Brain, Image width 240 mm
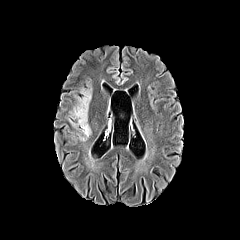
FLAIR MRI.
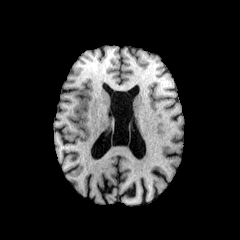
T1-weighted magnetic resonance of the same slice.
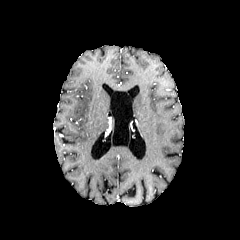
Post-contrast T1-weighted magnetic resonance.
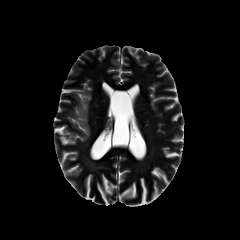
T2-weighted magnetic resonance.
The edema is bounded by <bbox>67, 88, 92, 141</bbox>.